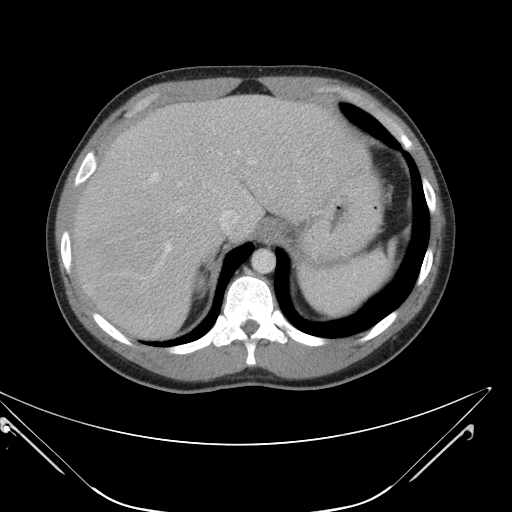 CT slice | Abdomen
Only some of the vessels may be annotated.
hepatic vessel: region(164, 244, 170, 256); region(219, 210, 240, 233); region(150, 173, 157, 181); region(237, 150, 239, 152); region(250, 161, 253, 163); region(178, 182, 181, 185)